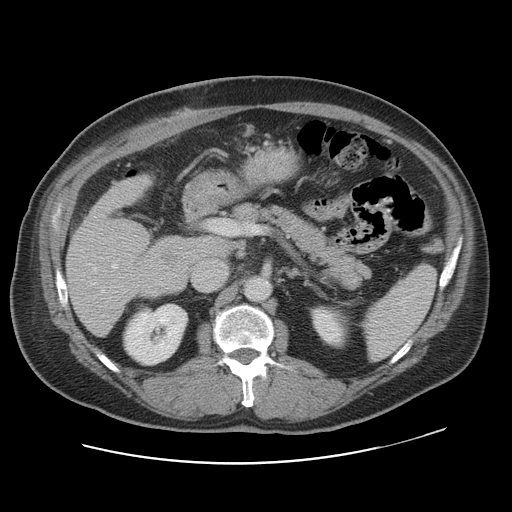
Abdomen; Image size 512x512; CT image

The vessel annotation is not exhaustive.
liver_tumor:
  - left=159, top=248, right=177, bottom=264
hepatic_vessel:
  - left=100, top=286, right=104, bottom=292
  - left=112, top=260, right=118, bottom=268
  - left=110, top=285, right=117, bottom=287
  - left=113, top=280, right=115, bottom=283